Image width 240 mm. Head.
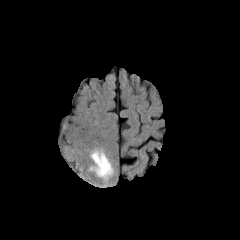
FLAIR MRI.
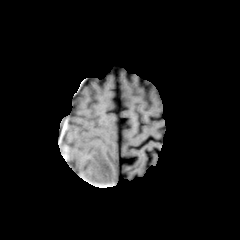
T1-weighted MR.
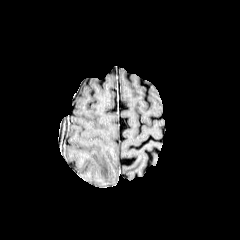
Post-contrast T1-weighted MRI.
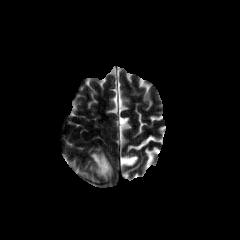
T2-weighted MRI of the same slice.
{
  "edema": [
    "(90,150,112,177)"
  ]
}